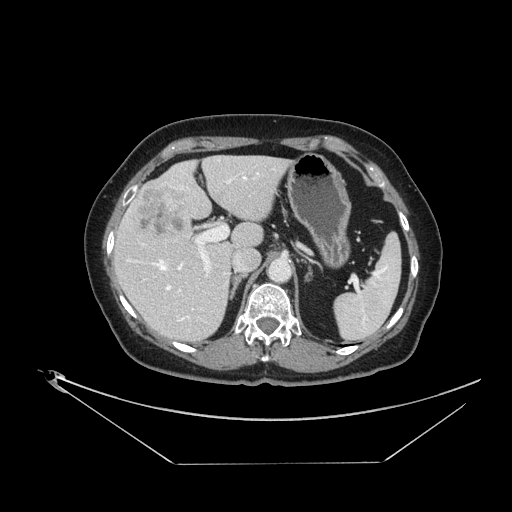 CT slice.
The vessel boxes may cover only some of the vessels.
Annotated regions:
- hepatic vessel: l=184, t=316, r=189, b=317; l=178, t=263, r=182, b=269; l=165, t=285, r=171, b=290; l=196, t=225, r=227, b=275; l=153, t=259, r=167, b=270; l=244, t=177, r=245, b=178
- liver tumor: l=135, t=182, r=187, b=237